512x512; Slice 456/722; CT image; Abdomen

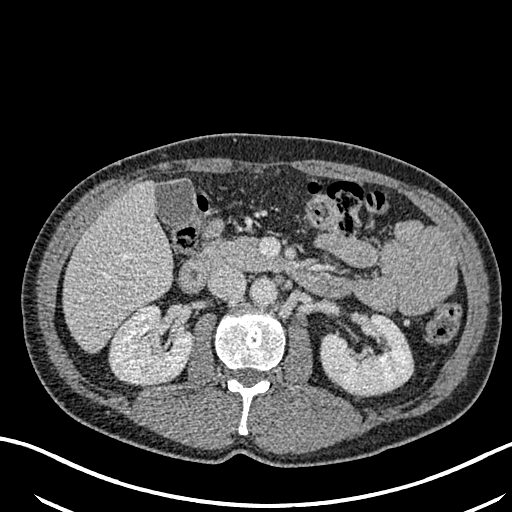
- kidney: rect(321, 315, 412, 394); rect(110, 307, 191, 384)
- liver: rect(65, 181, 172, 351)